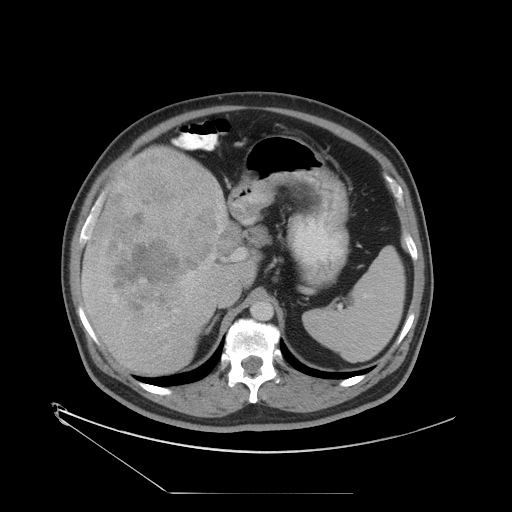 Computed tomography
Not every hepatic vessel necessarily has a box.
The liver tumor appears at box=[89, 149, 242, 316]. The largest 15 hepatic vessel regions (of 18) are located at box=[110, 279, 111, 284]; box=[185, 285, 193, 300]; box=[151, 320, 168, 334]; box=[110, 291, 115, 303]; box=[122, 319, 127, 327]; box=[201, 255, 215, 268]; box=[220, 222, 225, 228]; box=[201, 288, 206, 291]; box=[232, 248, 241, 258]; box=[98, 288, 105, 294]; box=[220, 191, 221, 196]; box=[172, 318, 174, 320]; box=[174, 309, 179, 311]; box=[183, 303, 186, 306]; box=[221, 203, 224, 217].